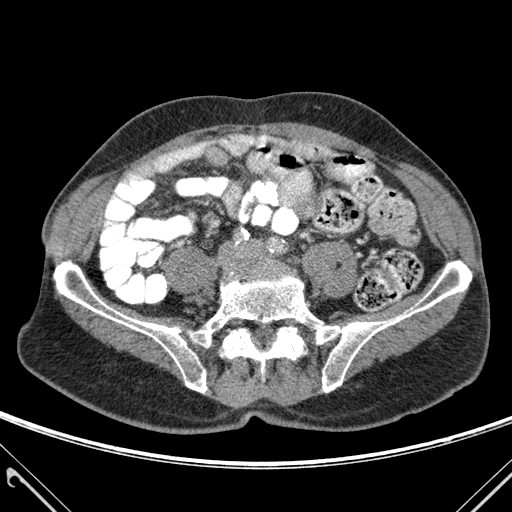

Computed tomography, Image size 512x512
{
  "bone": [
    "region(189, 261, 471, 392)",
    "region(54, 261, 206, 392)",
    "region(222, 327, 303, 371)"
  ]
}